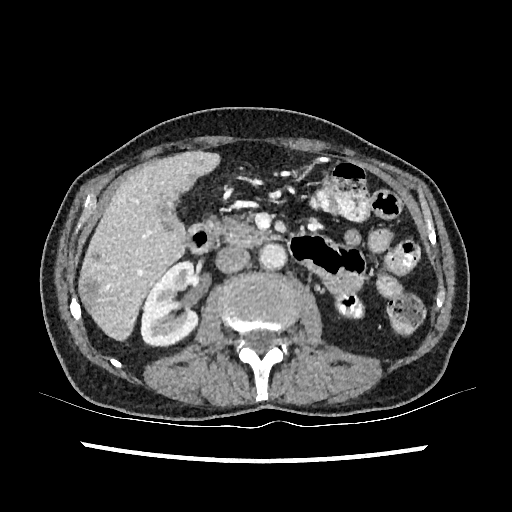
CT image | Liver | 512x512
4 hepatic lesion regions are bounded by left=186, top=173, right=201, bottom=185; left=91, top=252, right=100, bottom=261; left=80, top=280, right=99, bottom=309; left=157, top=204, right=173, bottom=229. The kidney is located at left=141, top=263, right=197, bottom=345. The liver lies within left=80, top=151, right=219, bottom=338.